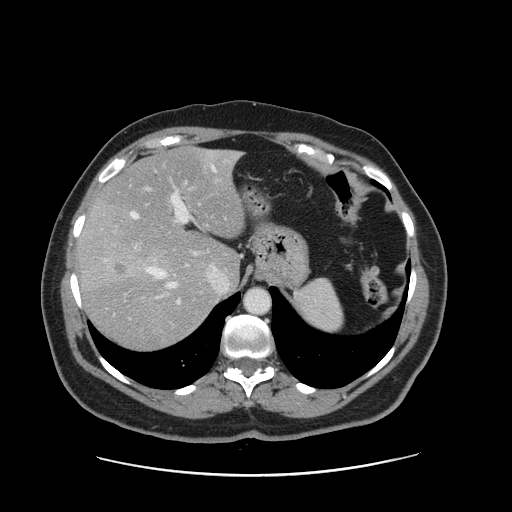

Image size 512x512, Computed tomography, Liver

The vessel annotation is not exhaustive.
8 hepatic vessel regions appear at <box>177,299,180,302</box>, <box>168,282,176,287</box>, <box>215,180,217,181</box>, <box>212,166,215,170</box>, <box>194,251,198,254</box>, <box>148,267,165,278</box>, <box>135,246,137,247</box>, <box>171,189,189,222</box>. The liver tumor lies within <box>115,263,125,274</box>.